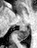

MRI, Medial temporal lobe
<segmentation>
  <posterior_hippocampus>x1=18 y1=24 x2=29 y2=39</posterior_hippocampus>
</segmentation>